CT 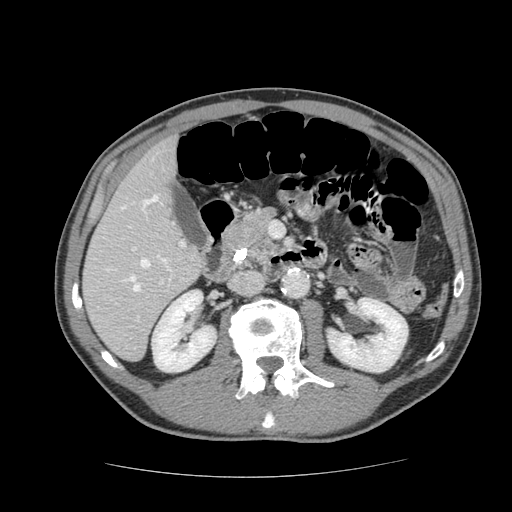 Pancreatic tumor at (243,215,267,238).
Pancreas at (223,205,279,271).